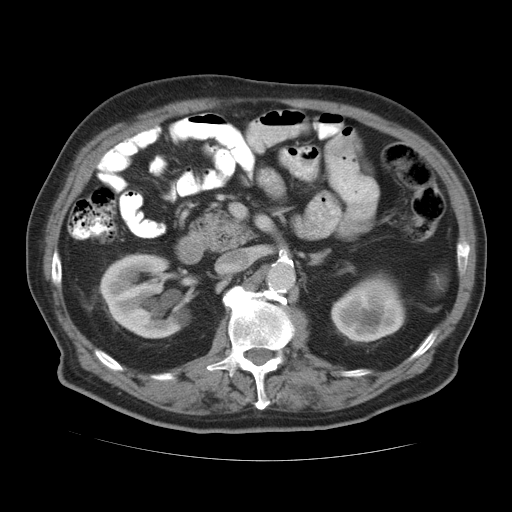

CT image. Abdomen.

spleen:
  - region(433, 272, 446, 288)